FLAIR magnetic resonance.
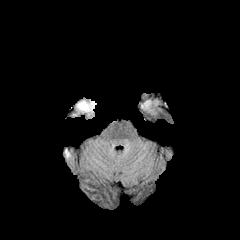
T1-weighted MR.
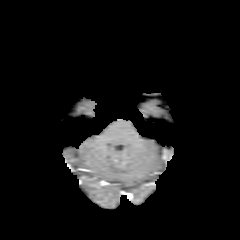
Post-contrast T1-weighted magnetic resonance.
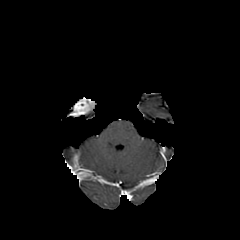
T2-weighted magnetic resonance.
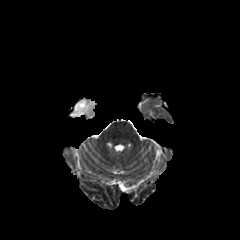
240x240, Brain
Enhancing tumor — <bbox>71, 98, 95, 116</bbox>.